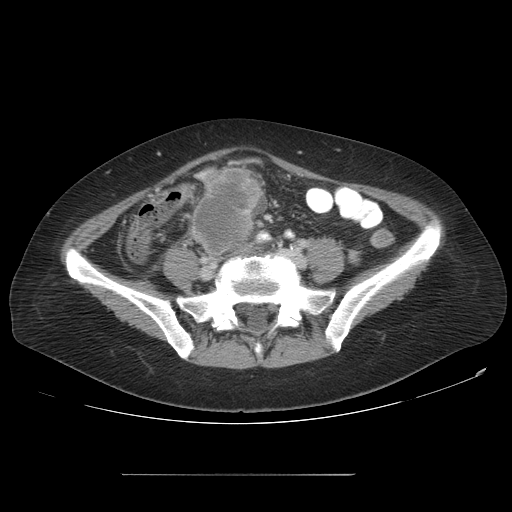 Computed tomography.
Colon tumor at rect(193, 169, 263, 254).